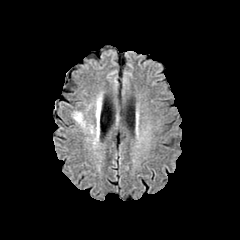
FLAIR MR.
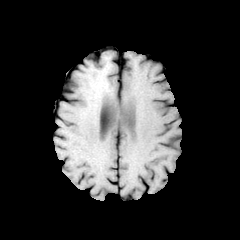
T1-weighted MR.
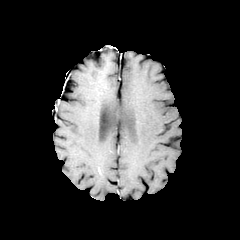
Post-contrast T1-weighted MR image.
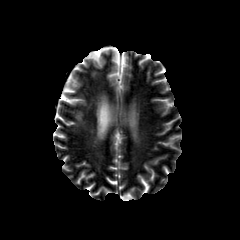
T2-weighted magnetic resonance of the same slice.
240x240, Head
edema: (left=75, top=113, right=85, bottom=127), (left=89, top=98, right=99, bottom=135)